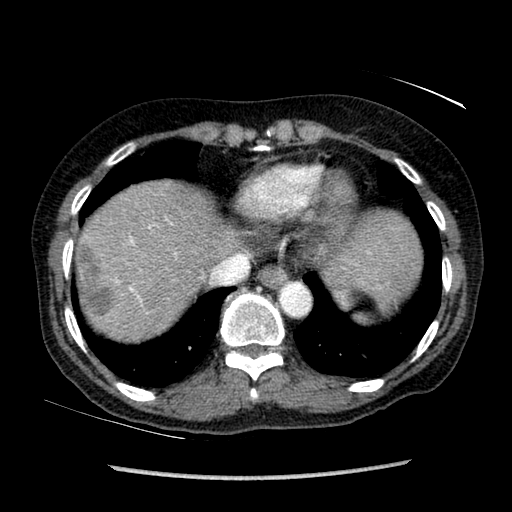

CT image.
focal_liver_lesion:
  - x1=75, y1=245, x2=112, y2=316
liver:
  - x1=318, y1=210, x2=423, y2=299
  - x1=77, y1=183, x2=236, y2=340